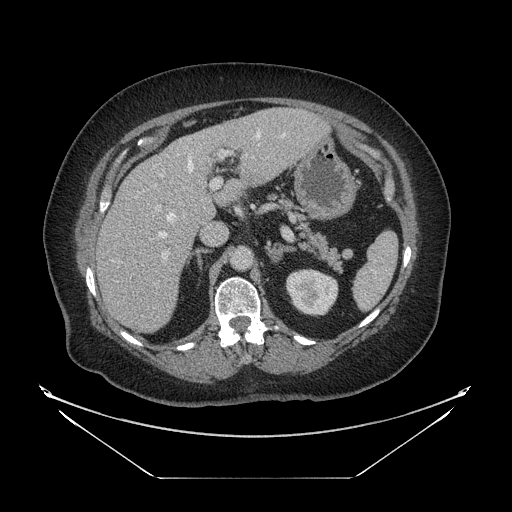

CT slice

Pancreas: region(269, 194, 342, 273).